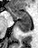 Hippocampus. MR image. <segmentation>
  <anterior_hippocampus>x1=9, y1=8, x2=30, y2=19</anterior_hippocampus>
  <posterior_hippocampus>x1=18, y1=20, x2=30, y2=31</posterior_hippocampus>
</segmentation>